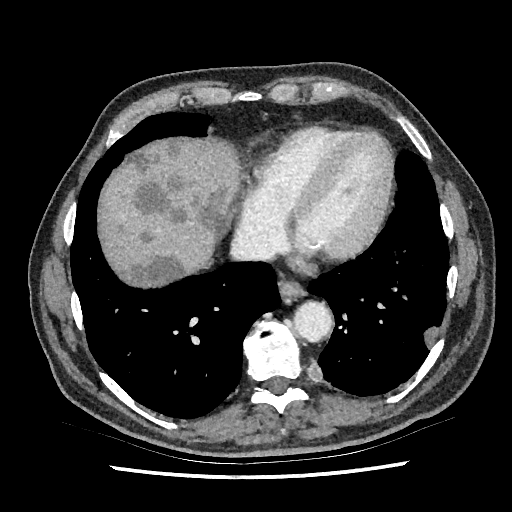 CT slice, 512x512 px, Liver

• focal liver lesion: region(123, 152, 157, 172); region(192, 189, 234, 239); region(166, 139, 182, 156); region(132, 173, 187, 225); region(119, 255, 184, 285); region(139, 231, 153, 244)
• liver: region(102, 139, 237, 276)